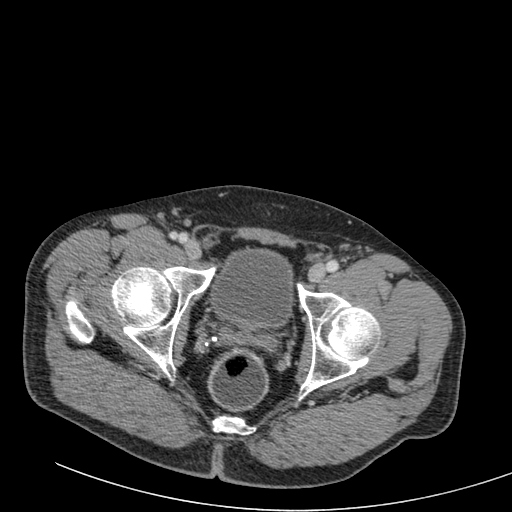
CT | Lower abdomen
urinary bladder: x1=209 y1=247 x2=293 y2=332